CT slice; 512x512 px 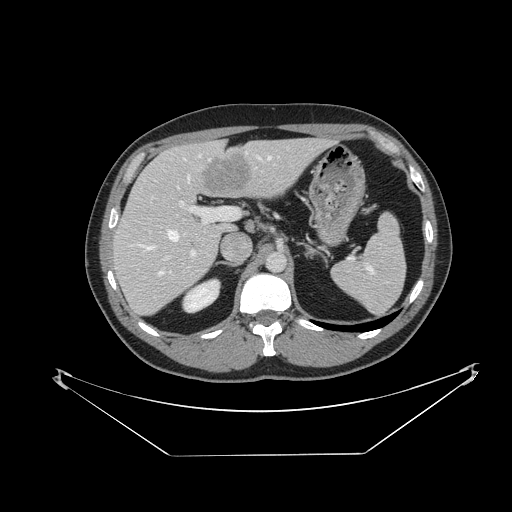

spleen: region(331, 213, 405, 314)